Image width 330 mm, Slice 347 of 630, Computed tomography 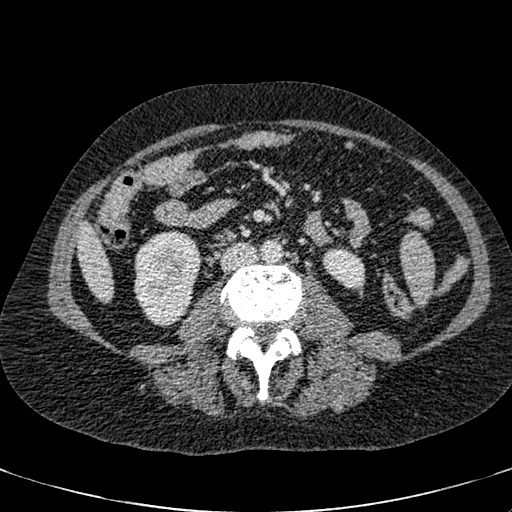

Kidney = [323,249,359,287], [135,232,199,324].
Liver = [76,223,112,298].